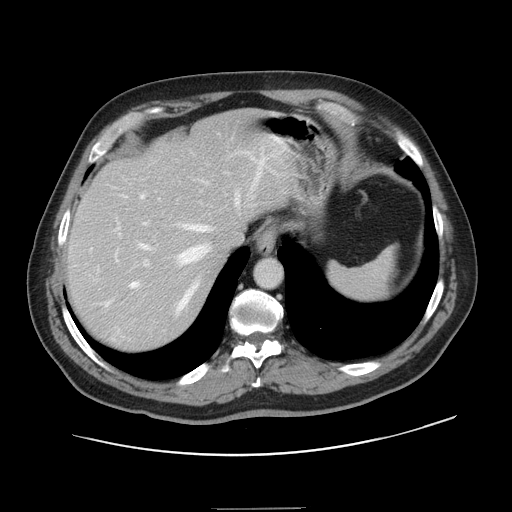 CT
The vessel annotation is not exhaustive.
Annotated regions:
- hepatic vessel: <box>115,257,116,259</box>, <box>236,195,238,205</box>, <box>130,283,137,287</box>, <box>103,302,109,305</box>, <box>143,260,148,265</box>, <box>178,282,197,309</box>, <box>143,223,146,224</box>, <box>185,225,209,230</box>, <box>179,245,209,263</box>, <box>140,194,144,198</box>, <box>141,245,150,249</box>, <box>114,227,120,235</box>, <box>251,156,265,188</box>